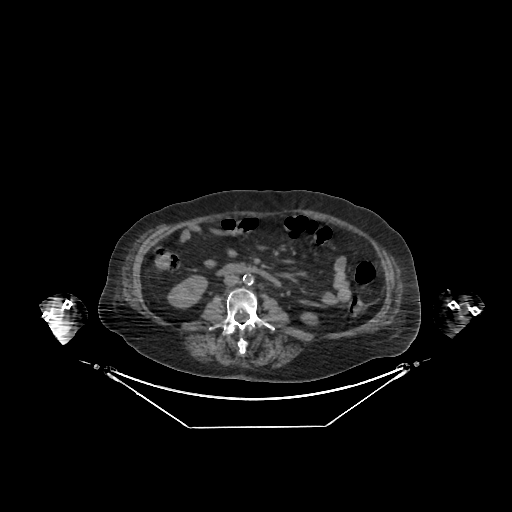 CT scan slice
{"kidney": ["rect(300, 312, 317, 325)", "rect(167, 275, 207, 308)"]}